FLAIR MR.
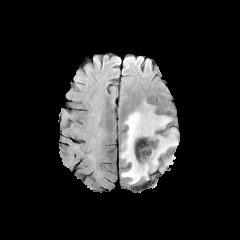
T1-weighted MR.
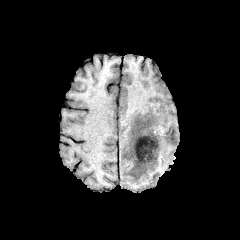
Post-contrast T1-weighted magnetic resonance.
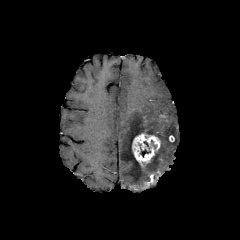
T2-weighted MRI.
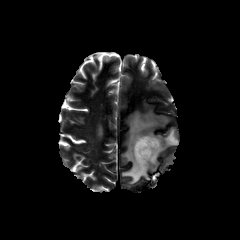
Head
The non-enhancing tumor core appears at [139,141,150,157]. The enhancing tumor lies within [132,133,160,166]. The edema is at [121,111,178,184].